320x320 | Field of view 200 mm wide, 3.60 mm slice spacing | Slice 10 of 20
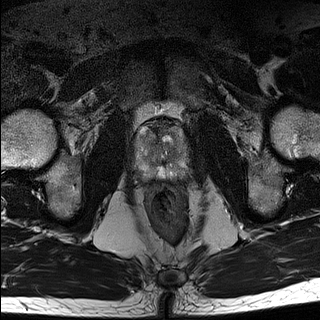
T2-weighted MRI.
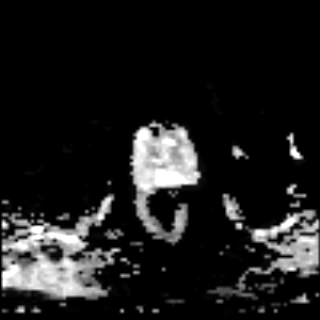
Same slice, ADC MR image.
prostate peripheral zone: (x1=133, y1=124, x2=189, y2=179) | prostate transition zone: (x1=145, y1=123, x2=177, y2=164)